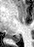 Hippocampus. Magnetic resonance.

<segmentation>
  <posterior_hippocampus>(x1=12, y1=35, x2=20, y2=42)</posterior_hippocampus>
</segmentation>